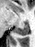
35x47 | Medial temporal lobe | MRI
The posterior hippocampus lies within (x1=14, y1=21, x2=28, y2=35).